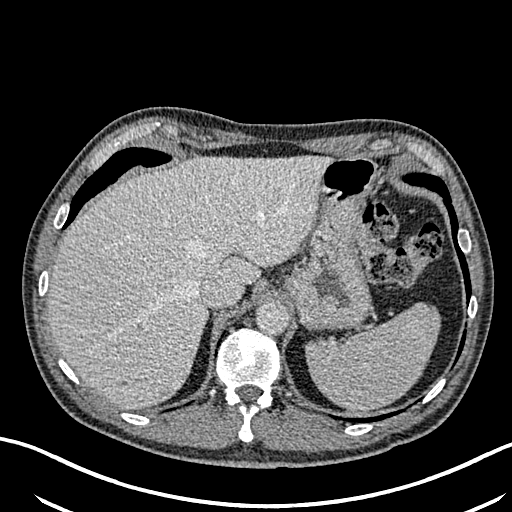
CT slice; Liver; 512x512
Findings:
• liver: x1=49 y1=156 x2=332 y2=408
• hepatic lesion: x1=158 y1=387 x2=170 y2=398, x1=175 y1=338 x2=186 y2=354, x1=135 y1=323 x2=143 y2=331, x1=56 y1=255 x2=67 y2=264